Slice 20/155
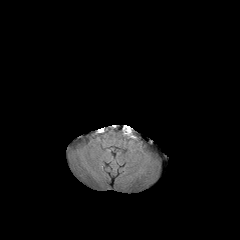
FLAIR magnetic resonance.
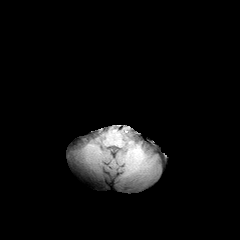
T1-weighted MRI.
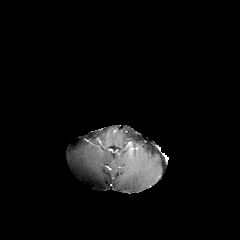
Post-contrast T1-weighted MRI.
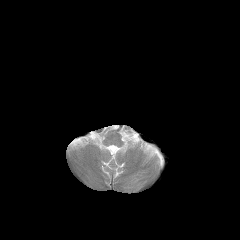
Same slice, T2-weighted MR image.
The edema appears at left=121, top=131, right=133, bottom=141.